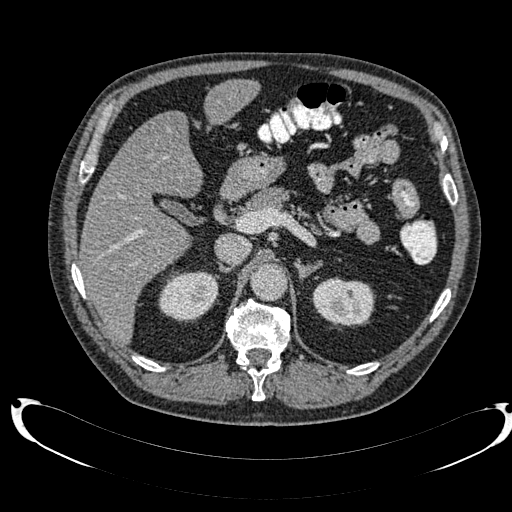
Abdomen, Computed tomography
Liver — bbox(80, 118, 201, 343); bbox(205, 79, 259, 124).
Focal liver lesion — bbox(149, 112, 185, 140).
Kidney — bbox(313, 278, 373, 325); bbox(159, 272, 217, 320).